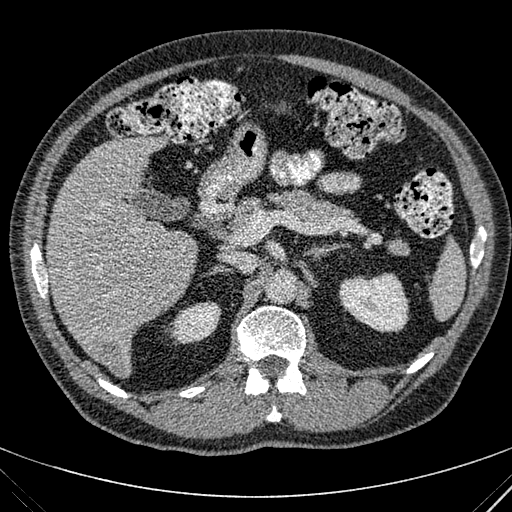

CT

Segmented structures:
- kidney: 173,302,220,343; 340,273,407,331
- liver lesion: 91,338,128,375
- liver: 46,137,194,376